Slice 110 of 155, Brain, Field of view 240x240 mm
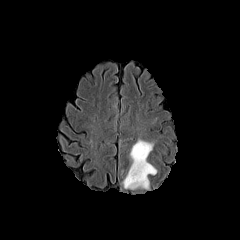
FLAIR MRI.
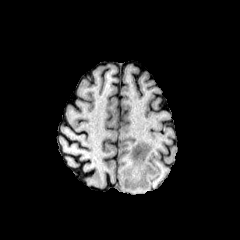
T1-weighted MR.
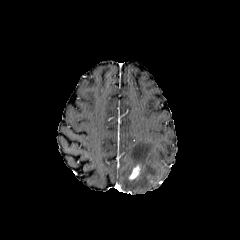
Post-contrast T1-weighted MRI.
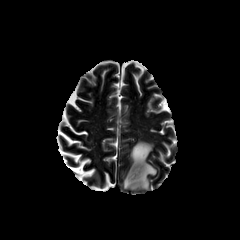
T2-weighted magnetic resonance.
Segmented structures:
* edema: 123 139 156 189
* enhancing tumor: 127 166 141 178